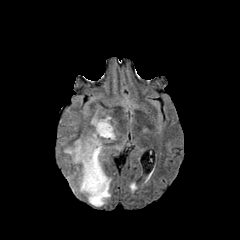
FLAIR MR.
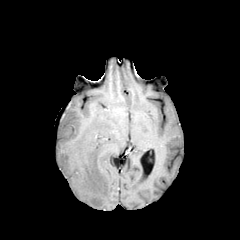
T1-weighted MR.
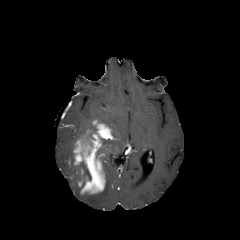
Same slice, post-contrast T1-weighted MR image.
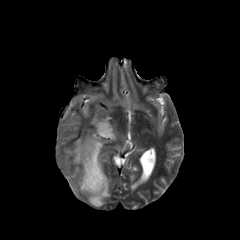
T2-weighted MR.
240x240 | Head
enhancing tumor: (left=73, top=119, right=116, bottom=193) | edema: (left=90, top=109, right=115, bottom=137), (left=84, top=173, right=111, bottom=206), (left=66, top=172, right=80, bottom=196), (left=63, top=141, right=75, bottom=164) | non-enhancing tumor core: (left=76, top=161, right=91, bottom=189)